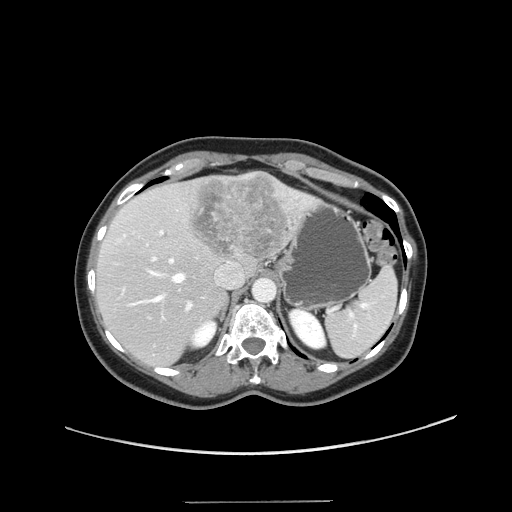

CT image.

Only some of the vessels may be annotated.
The liver tumor appears at (187,172,293,261). 9 hepatic vessel regions are located at (146,295,163,301), (169,259,173,262), (152,257,155,259), (149,270,160,274), (186,302,191,308), (173,273,184,281), (129,303,135,305), (215,261,243,288), (160,231,163,233).